CT image
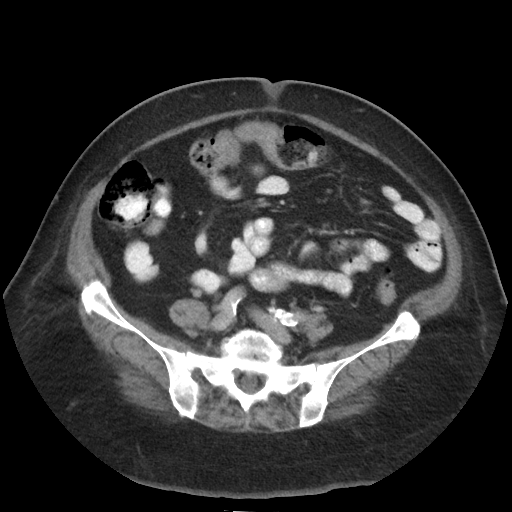

Findings:
* colon tumor: bbox=[234, 123, 282, 158]; bbox=[213, 131, 240, 167]